FLAIR MR image.
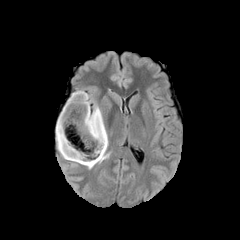
T1-weighted magnetic resonance.
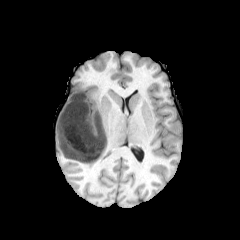
Post-contrast T1-weighted MR image.
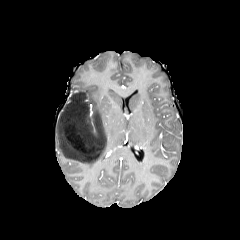
T2-weighted MR image.
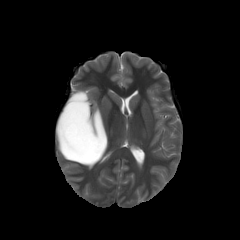
Head.
Non-enhancing tumor core: x1=58, y1=91, x2=106, y2=163.
Edema: x1=84, y1=92, x2=108, y2=148; x1=56, y1=116, x2=80, y2=164; x1=81, y1=158, x2=107, y2=169.